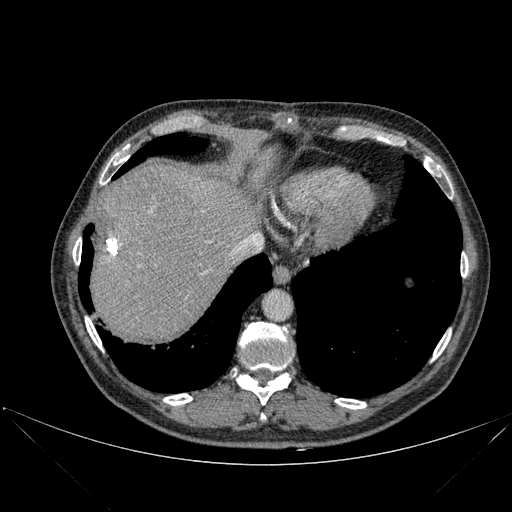

CT image

{"liver": ["left=91, top=166, right=257, bottom=342", "left=262, top=148, right=273, bottom=168"], "bone": ["left=240, top=322, right=289, bottom=370", "left=461, top=255, right=468, bottom=277", "left=424, top=159, right=442, bottom=176", "left=85, top=317, right=103, bottom=351", "left=163, top=394, right=192, bottom=405", "left=73, top=238, right=81, bottom=264", "left=432, top=331, right=451, bottom=360", "left=100, top=153, right=128, bottom=184", "left=236, top=373, right=290, bottom=404", "left=335, top=398, right=366, bottom=408"], "lung": ["left=113, top=133, right=207, bottom=179", "left=98, top=254, right=272, bottom=392", "left=78, top=224, right=93, bottom=310", "left=292, top=155, right=461, bottom=397"]}